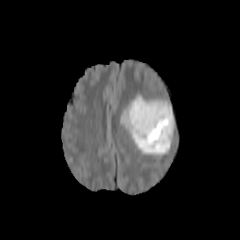
FLAIR MRI.
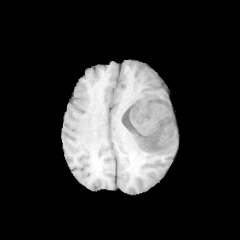
T1-weighted MR.
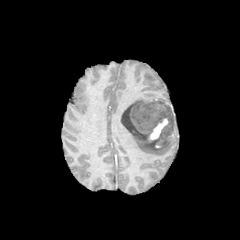
Post-contrast T1-weighted MR.
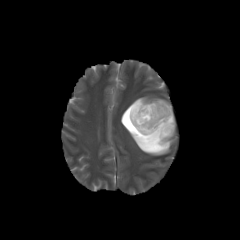
Same slice, T2-weighted MR.
Head
{
  "enhancing_tumor": [
    "(148,117,168,142)"
  ],
  "non-enhancing_tumor_core": [
    "(121,99,175,146)"
  ],
  "edema": [
    "(121,95,144,116)",
    "(119,117,171,155)"
  ]
}